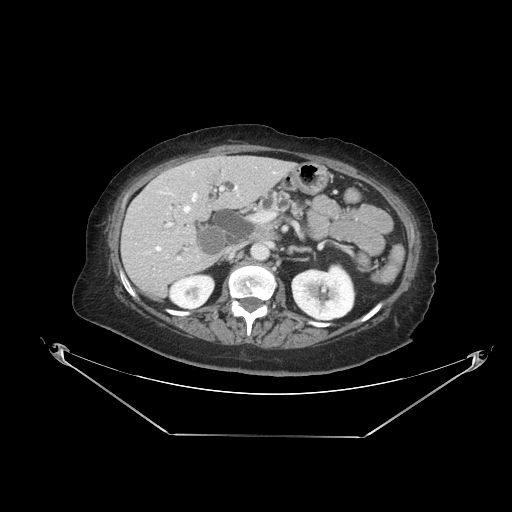

Abdomen | CT scan slice
Pancreas: (260,192,304,216).